CT scan slice; Abdomen 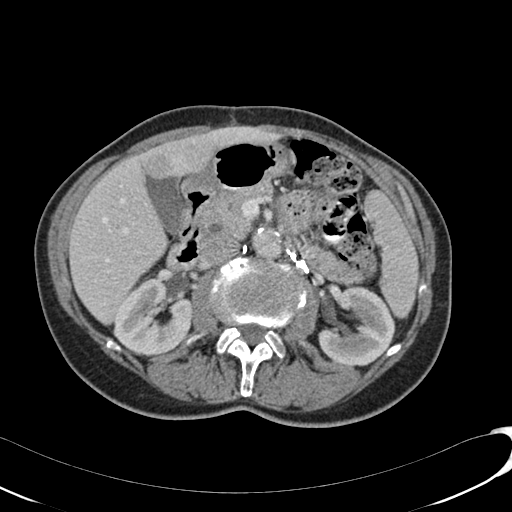 2 kidney regions appear at {"x1": 114, "y1": 279, "x2": 192, "y2": 354}, {"x1": 319, "y1": 288, "x2": 393, "y2": 365}. The liver is bounded by {"x1": 70, "y1": 127, "x2": 284, "y2": 324}. 2 hepatic lesion regions are bounded by {"x1": 212, "y1": 144, "x2": 225, "y2": 153}, {"x1": 147, "y1": 156, "x2": 169, "y2": 178}.